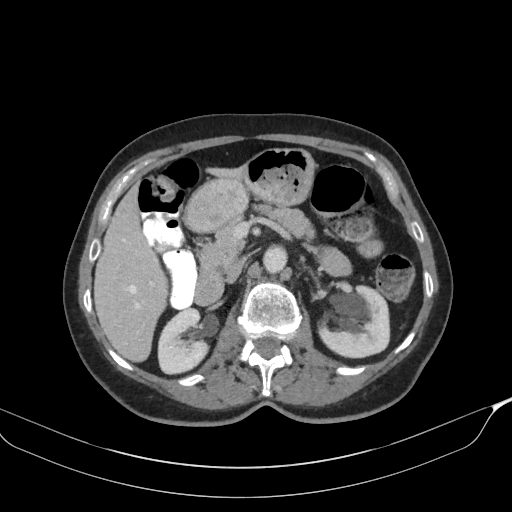

CT slice, Abdomen
Pancreas = (x1=263, y1=207, x2=313, y2=238), (x1=199, y1=222, x2=245, y2=270).